240x240. Head.
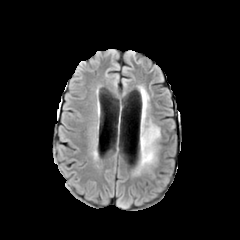
FLAIR MR image.
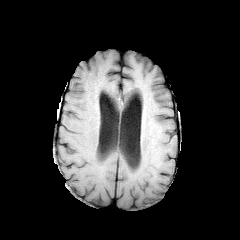
T1-weighted MR.
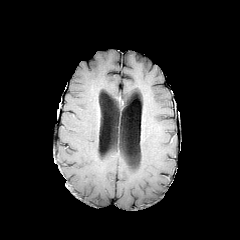
Post-contrast T1-weighted MR.
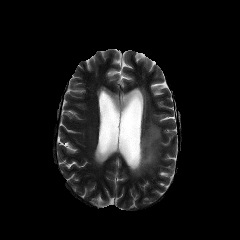
T2-weighted magnetic resonance.
Edema: bounding box x1=141, y1=90, x2=149, y2=108; x1=136, y1=108, x2=160, y2=171.